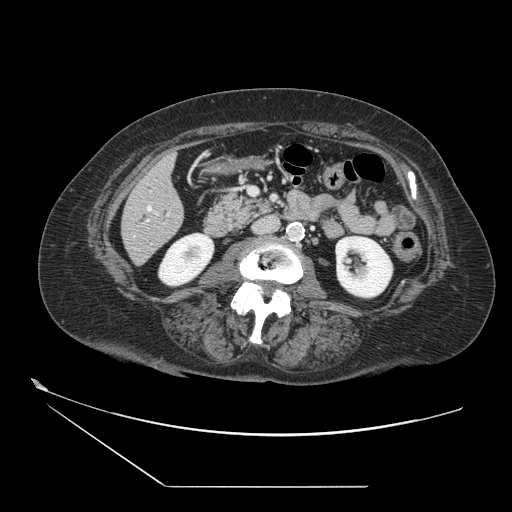
Computed tomography

Findings:
• pancreas: <box>206,193,271,230</box>
• pancreatic tumor: <box>241,214,247,222</box>